CT slice. Field of view 470x470 mm. Liver. Slice 23/49. 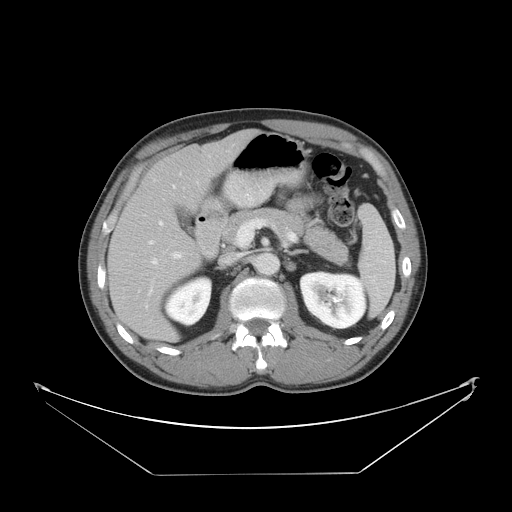
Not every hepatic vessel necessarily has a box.
11 hepatic vessel regions appear at region(179, 172, 181, 175); region(172, 252, 181, 258); region(173, 185, 175, 187); region(159, 221, 162, 225); region(196, 181, 198, 183); region(145, 304, 147, 307); region(148, 279, 154, 295); region(151, 258, 157, 263); region(149, 240, 153, 244); region(227, 150, 229, 151); region(154, 179, 155, 180).